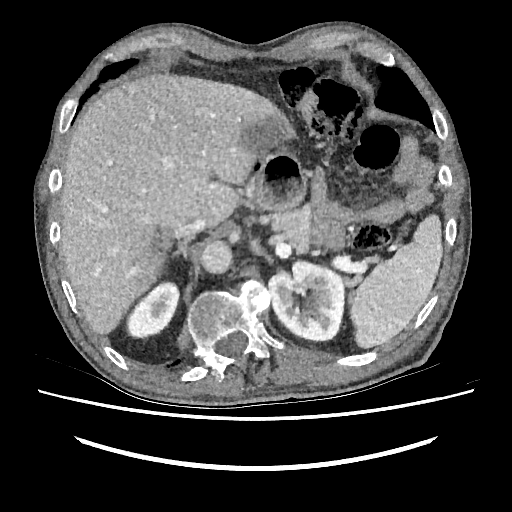
CT scan slice. Liver. 512x512 px.
Liver: bounding box box(60, 74, 295, 333).
Kidney: bounding box box(269, 262, 343, 340); box(129, 283, 178, 336).
Hepatic lesion: bounding box box(241, 116, 287, 155); box(143, 226, 170, 274).